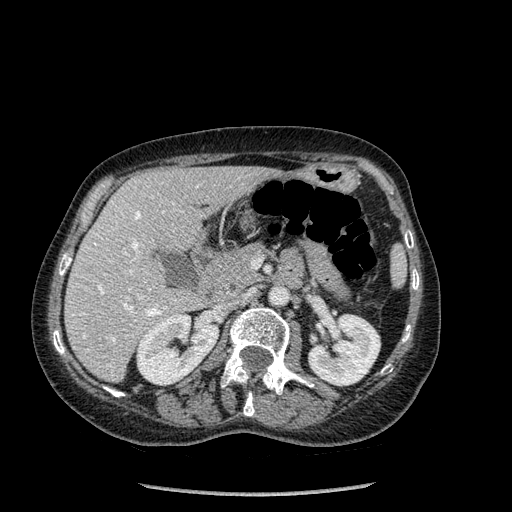 Liver. CT slice.

Bone: bounding box region(243, 391, 254, 416); region(221, 307, 313, 394); region(103, 386, 124, 397); region(404, 230, 413, 248); region(411, 269, 419, 289); region(402, 325, 410, 342); region(59, 256, 71, 275); region(53, 330, 64, 354).
Kidney: bounding box region(137, 314, 218, 384); region(309, 311, 380, 385).
Liver: bounding box region(64, 166, 280, 382).